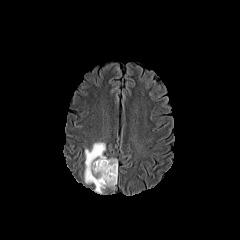
FLAIR MR image.
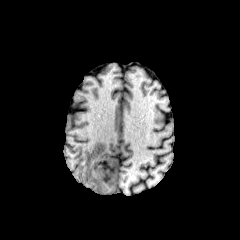
T1-weighted magnetic resonance.
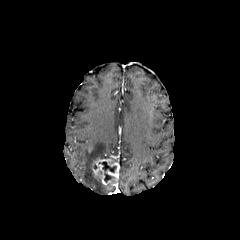
Post-contrast T1-weighted MR image.
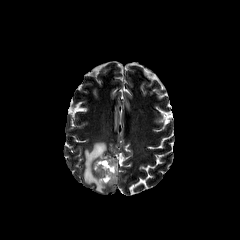
T2-weighted MR.
Head.
<segmentation>
  <non-enhancing_tumor_core><bbox>98, 162, 116, 182</bbox>, <bbox>91, 164, 101, 181</bbox></non-enhancing_tumor_core>
  <enhancing_tumor><bbox>106, 169, 117, 185</bbox>, <bbox>92, 159, 118, 185</bbox></enhancing_tumor>
  <edema><bbox>84, 141, 107, 192</bbox></edema>
</segmentation>